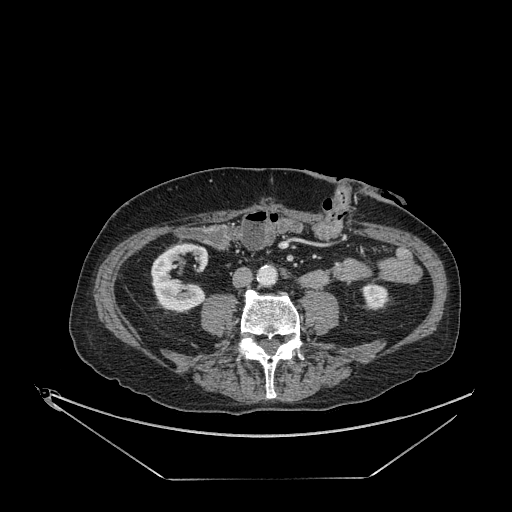

Abdomen | CT
kidney: bbox(363, 284, 387, 309); bbox(151, 244, 207, 311)